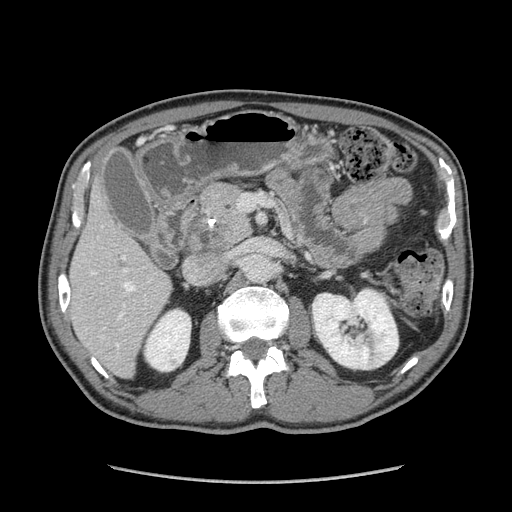 Computed tomography. Image size 512x512.
The pancreatic tumor is at [187,211,227,249]. The pancreas lies within [176,182,253,252].